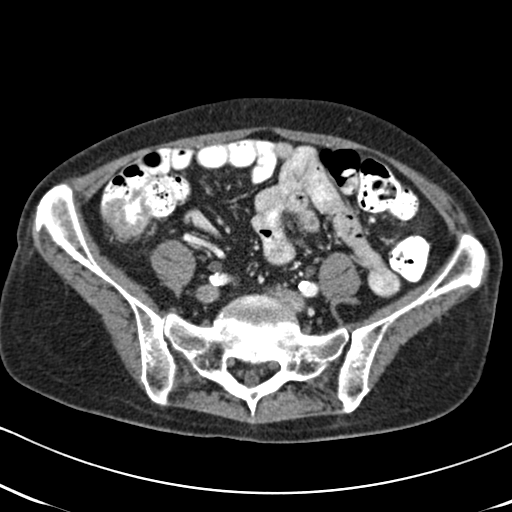
Computed tomography
<segmentation>
  <colon_tumor>[102,187,150,237]</colon_tumor>
</segmentation>